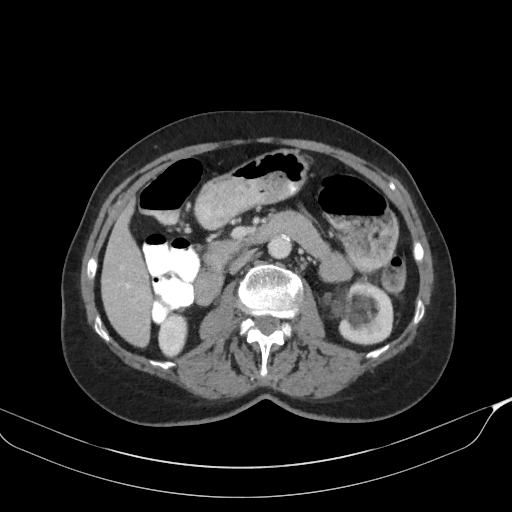

CT scan slice | Abdomen
The pancreas appears at [x1=205, y1=240, x2=238, y2=269].